Slice index 25, Field of view 345 mm wide, 2.50 mm slice spacing, CT, 512x512 px
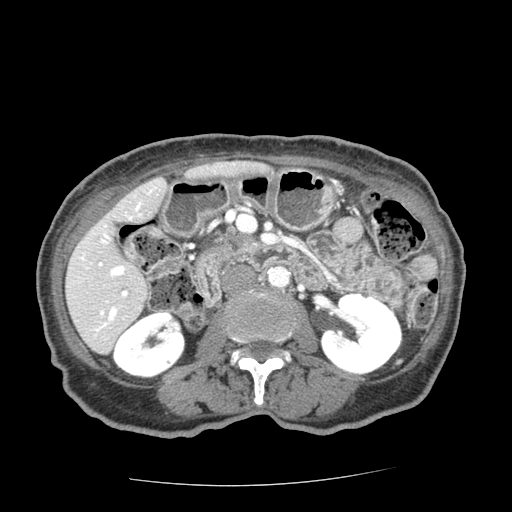

Pancreatic tumor — x1=229, y1=234, x2=247, y2=246.
Pancreas — x1=207, y1=233, x2=256, y2=262.